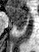
39x52. Hippocampus. Magnetic resonance. • anterior hippocampus: {"x1": 6, "y1": 6, "x2": 26, "y2": 21}
• posterior hippocampus: {"x1": 14, "y1": 22, "x2": 25, "y2": 30}